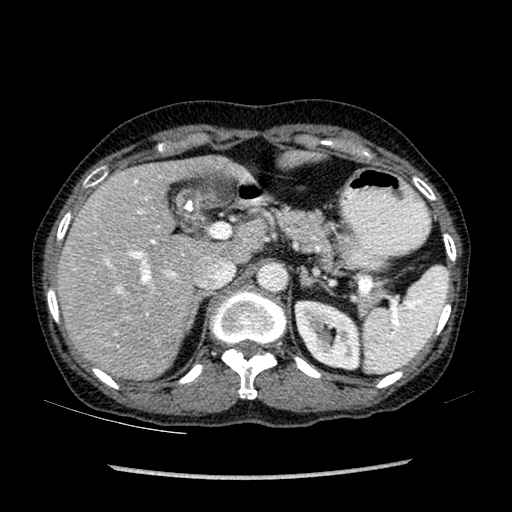
CT slice | Abdomen
The liver appears at region(58, 164, 266, 377). The kidney is located at region(296, 302, 358, 368).